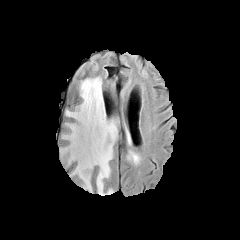
FLAIR MR image.
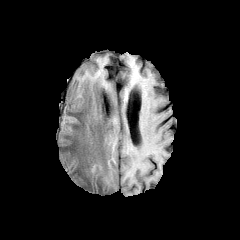
Same slice, T1-weighted MRI.
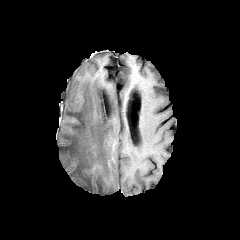
Post-contrast T1-weighted magnetic resonance.
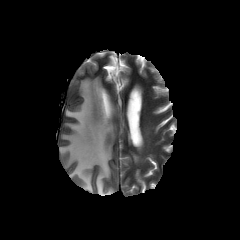
Same slice, T2-weighted magnetic resonance.
edema: rect(64, 77, 117, 195)